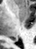

MR image

posterior hippocampus: l=14, t=39, r=17, b=40